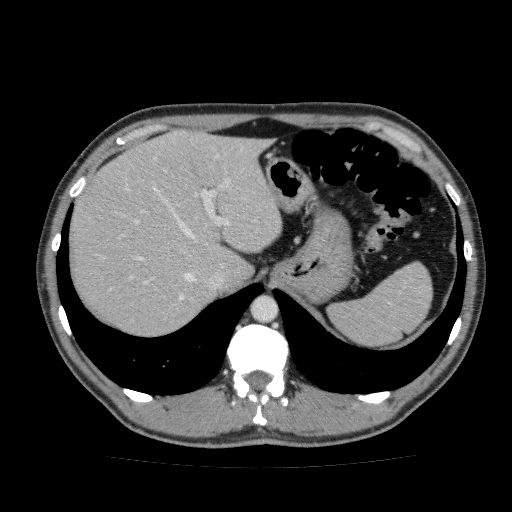 CT slice | Liver
Liver = <bbox>70, 129, 281, 338</bbox>.